Thorax, Image width 409 mm, CT 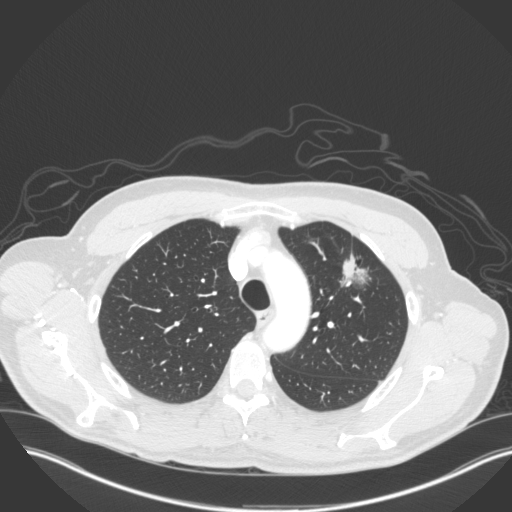

Findings:
• lung tumor: x1=339, y1=253, x2=372, y2=289